Magnetic resonance, Image width 34 mm, Slice 16 of 34
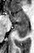

anterior_hippocampus:
  - 4,9,28,22
posterior_hippocampus:
  - 14,23,28,37